Field of view 240 mm wide, 1.00 mm slice spacing
FLAIR MR.
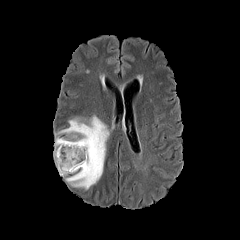
T1-weighted MR image.
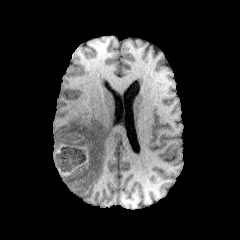
Post-contrast T1-weighted magnetic resonance.
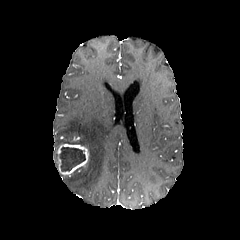
T2-weighted MRI.
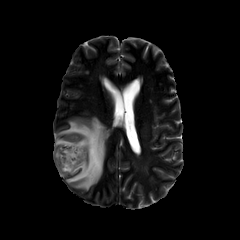
Segmented structures:
- non-enhancing tumor core: {"x1": 53, "y1": 148, "x2": 58, "y2": 167}, {"x1": 60, "y1": 146, "x2": 85, "y2": 172}
- enhancing tumor: {"x1": 56, "y1": 144, "x2": 89, "y2": 174}
- edema: {"x1": 53, "y1": 115, "x2": 111, "y2": 190}